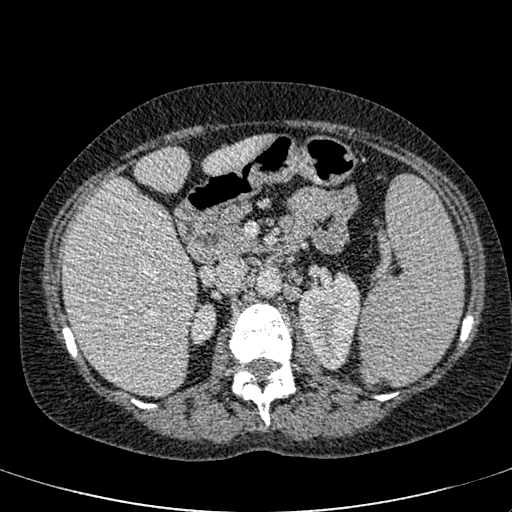
CT slice

2 kidney regions appear at <bbox>299, 273, 359, 368</bbox>, <bbox>191, 305, 215, 342</bbox>. 3 liver regions are located at <bbox>65, 178, 195, 394</bbox>, <bbox>134, 147, 187, 191</bbox>, <bbox>204, 135, 273, 174</bbox>.